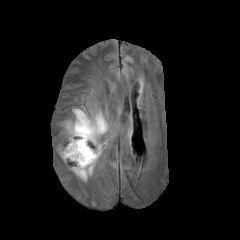
FLAIR MRI.
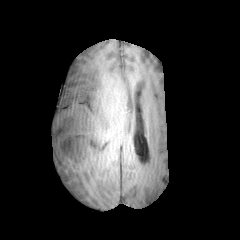
T1-weighted MRI.
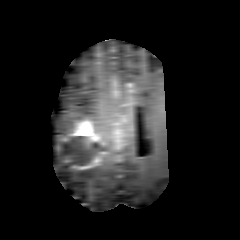
Post-contrast T1-weighted magnetic resonance.
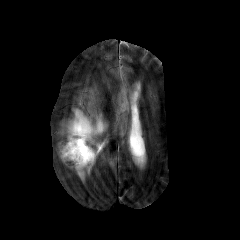
T2-weighted MR image.
Annotated regions:
• non-enhancing tumor core: (x1=58, y1=123, x2=105, y2=170)
• enhancing tumor: (x1=79, y1=152, x2=105, y2=168), (x1=70, y1=120, x2=104, y2=145)
• edema: (x1=61, y1=108, x2=107, y2=136), (x1=72, y1=170, x2=91, y2=179)